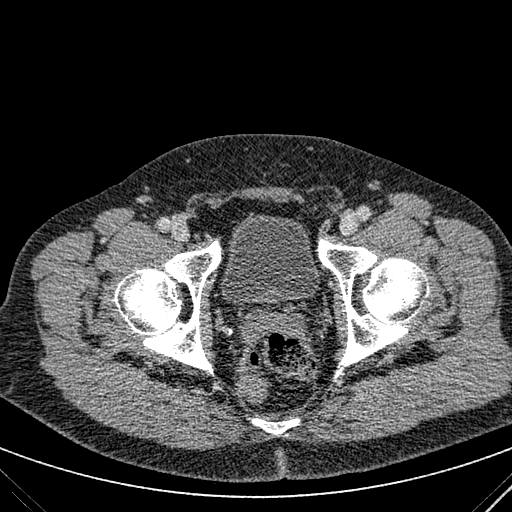
CT slice.

The urinary bladder is at {"x1": 218, "y1": 212, "x2": 320, "y2": 312}.